Brain
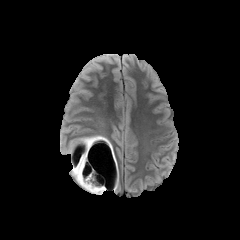
FLAIR MR image.
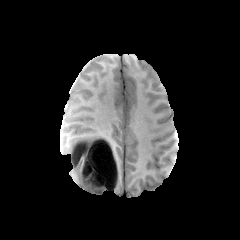
Same slice, T1-weighted MRI.
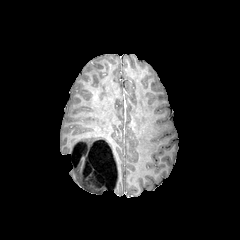
Post-contrast T1-weighted MRI of the same slice.
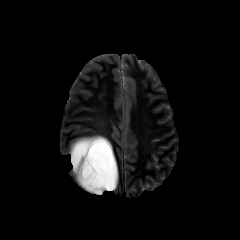
T2-weighted magnetic resonance.
Edema — (left=98, top=141, right=111, bottom=154), (left=68, top=134, right=106, bottom=151), (left=105, top=177, right=114, bottom=186), (left=72, top=162, right=97, bottom=193).
Non-enhancing tumor core — (left=71, top=138, right=107, bottom=189).